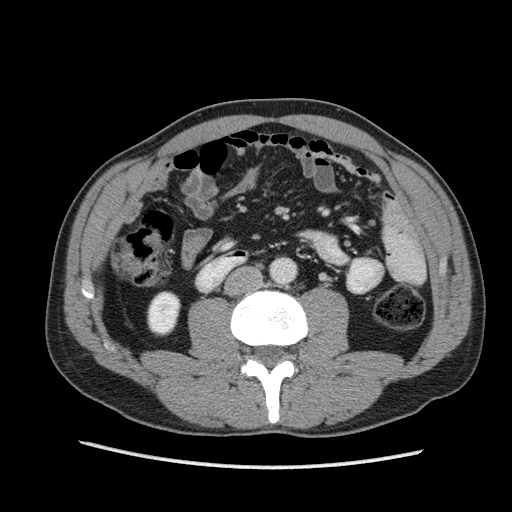
CT slice
<segmentation>
  <kidney>149:293:178:332</kidney>
</segmentation>